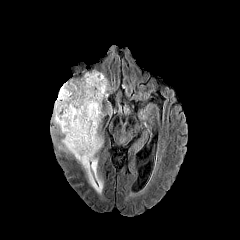
FLAIR MRI.
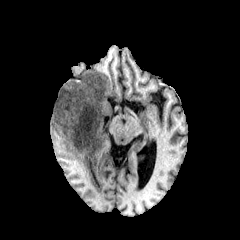
Same slice, T1-weighted MR image.
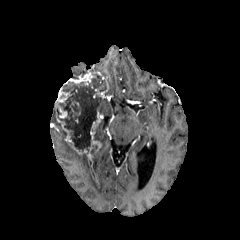
Post-contrast T1-weighted MR image of the same slice.
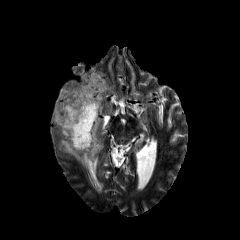
Same slice, T2-weighted magnetic resonance.
Head
Non-enhancing tumor core = {"x1": 51, "y1": 73, "x2": 107, "y2": 156}, {"x1": 94, "y1": 119, "x2": 103, "y2": 140}.
Enhancing tumor = {"x1": 56, "y1": 115, "x2": 74, "y2": 144}, {"x1": 58, "y1": 105, "x2": 67, "y2": 118}, {"x1": 93, "y1": 89, "x2": 106, "y2": 98}, {"x1": 88, "y1": 111, "x2": 103, "y2": 152}, {"x1": 56, "y1": 87, "x2": 71, "y2": 104}, {"x1": 69, "y1": 73, "x2": 95, "y2": 85}.
Edema = {"x1": 61, "y1": 139, "x2": 103, "y2": 194}.